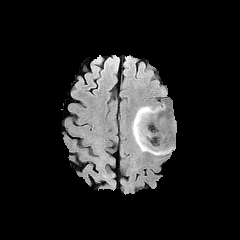
FLAIR magnetic resonance.
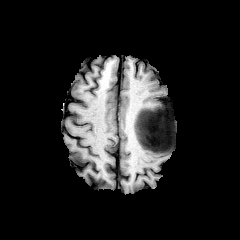
T1-weighted MR.
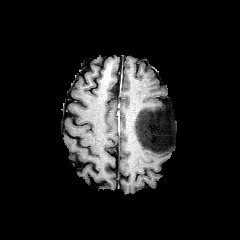
Post-contrast T1-weighted MR of the same slice.
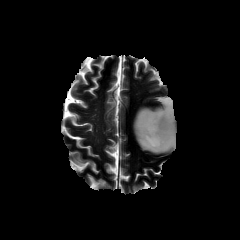
T2-weighted MR.
Brain.
edema:
  - x1=162, y1=116, x2=172, y2=130
  - x1=132, y1=119, x2=174, y2=155
  - x1=140, y1=106, x2=164, y2=110
non-enhancing_tumor_core:
  - x1=134, y1=108, x2=171, y2=151